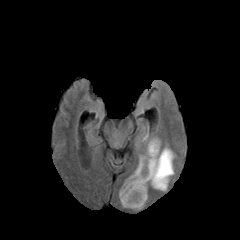
FLAIR magnetic resonance.
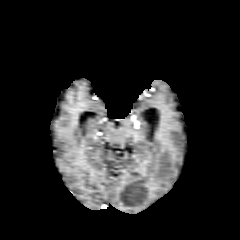
T1-weighted MRI.
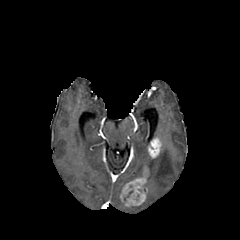
Post-contrast T1-weighted MR image.
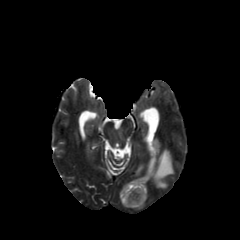
T2-weighted MR.
Findings:
- edema: 147, 148, 174, 190; 130, 156, 143, 177
- enhancing tumor: 119, 174, 147, 207; 147, 138, 161, 158